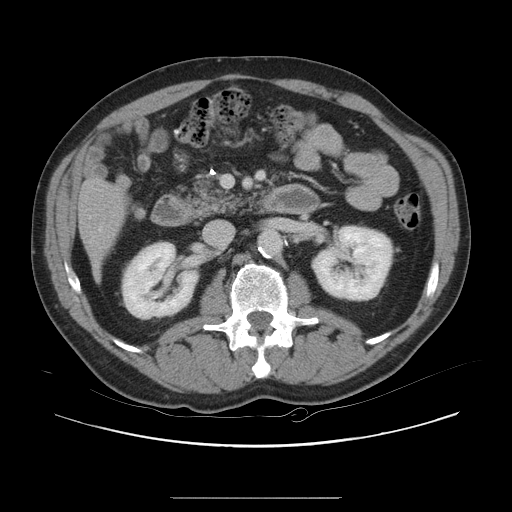

CT
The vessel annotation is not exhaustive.
hepatic vessel: l=99, t=227, r=101, b=229